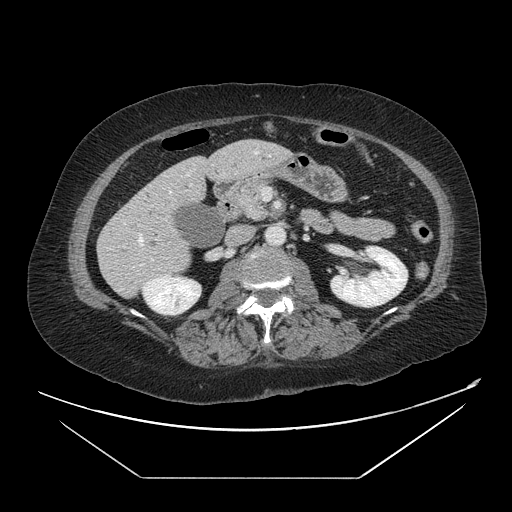 CT scan slice, 512x512

Pancreatic tumor at 239:197:260:217.
Pancreas at 231:180:271:221.